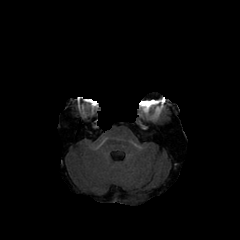
FLAIR MR.
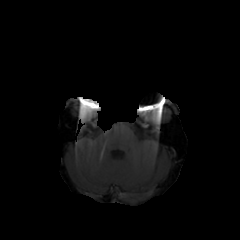
T1-weighted MR image.
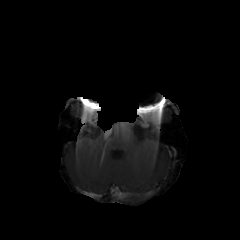
Post-contrast T1-weighted MR.
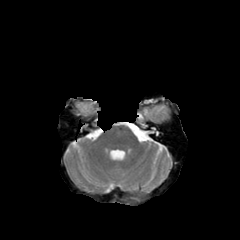
T2-weighted MR.
Brain
<segmentation>
  <non-enhancing_tumor_core>139:100:164:119</non-enhancing_tumor_core>
  <enhancing_tumor>140:107:147:115, 144:102:159:111</enhancing_tumor>
</segmentation>